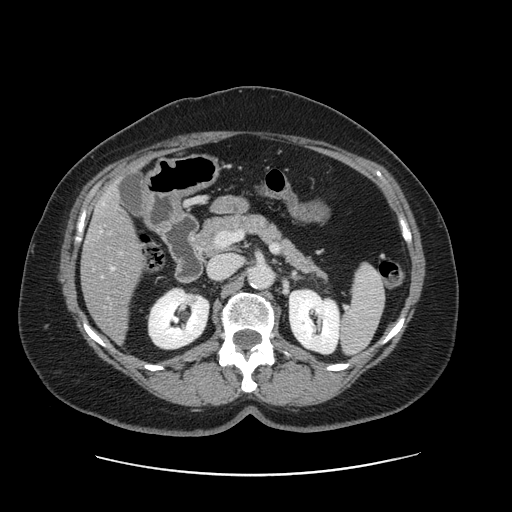 Liver. CT image. Image size 512x512.
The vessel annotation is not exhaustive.
Hepatic vessel at (111,267,114,269).